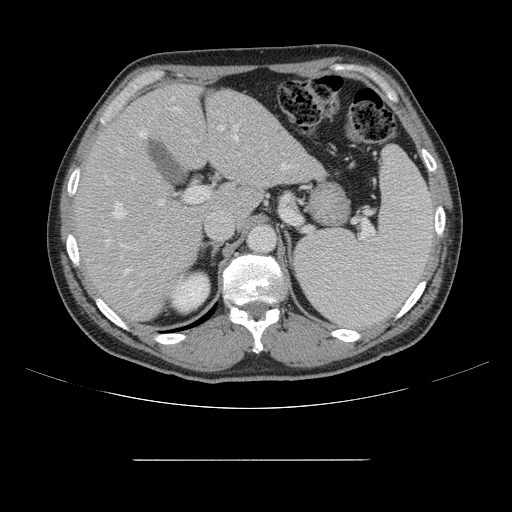

CT slice.

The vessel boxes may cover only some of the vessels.
The most prominent 15 hepatic vessel regions (of 20) are located at [234, 133, 237, 140], [114, 203, 126, 217], [184, 181, 208, 202], [125, 269, 129, 273], [158, 199, 164, 204], [281, 164, 290, 169], [105, 239, 109, 244], [106, 177, 110, 183], [122, 245, 128, 248], [217, 126, 223, 129], [173, 107, 181, 111], [234, 124, 239, 132], [119, 148, 123, 155], [139, 130, 146, 136], [149, 229, 154, 232].